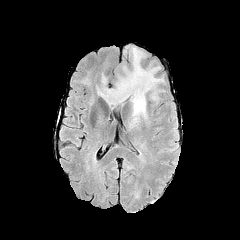
FLAIR MR.
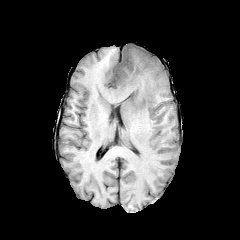
T1-weighted MR image.
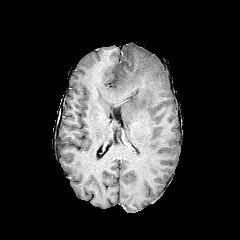
Post-contrast T1-weighted MRI of the same slice.
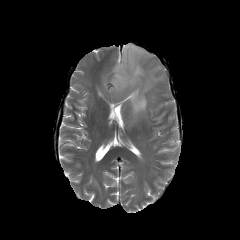
T2-weighted MRI of the same slice.
Edema at 104,46,164,123.